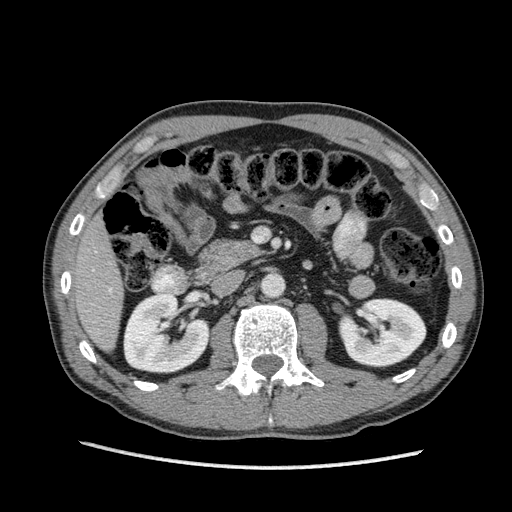

Image size 512x512, CT image

<segmentation>
  <kidney>bbox=[341, 300, 425, 365]; bbox=[124, 293, 208, 371]</kidney>
  <liver>bbox=[64, 213, 123, 352]</liver>
</segmentation>